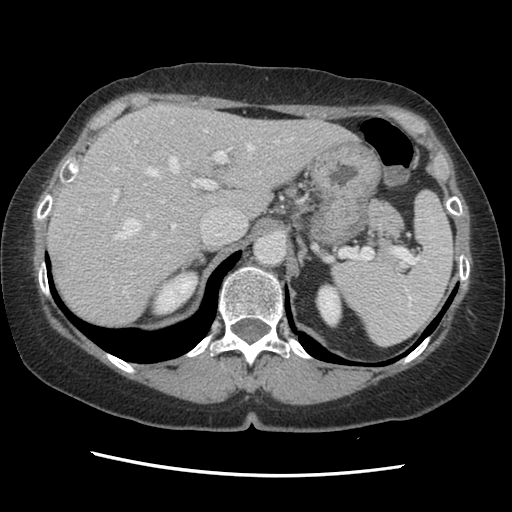 CT; Abdomen

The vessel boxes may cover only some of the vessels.
The largest 15 hepatic vessel regions (of 18) are located at [288,137,293,139], [247,144,253,150], [275,140,279,142], [147,213,150,216], [112,189,118,200], [171,223,175,231], [123,286,126,294], [192,179,215,188], [112,167,117,170], [146,167,158,175], [169,157,178,171], [115,219,140,238], [134,139,137,142], [213,150,227,162], [77,207,82,211].